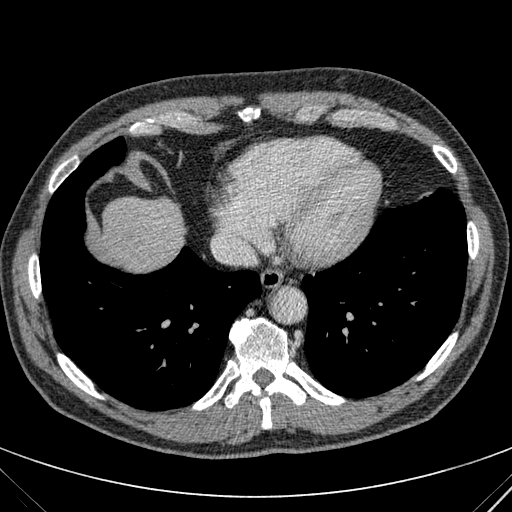 Image size 512x512 | Computed tomography
* liver: x1=100 y1=197 x2=182 y2=270